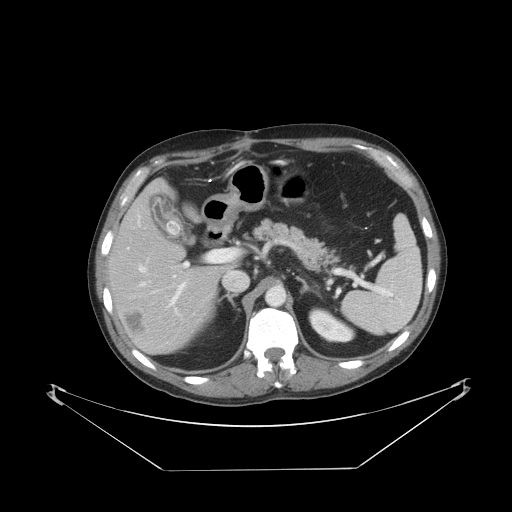

CT scan slice; Abdomen; 512x512

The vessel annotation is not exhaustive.
6 hepatic vessel regions are bounded by bbox=[139, 265, 146, 273]; bbox=[166, 281, 186, 317]; bbox=[137, 216, 140, 226]; bbox=[173, 275, 175, 277]; bbox=[140, 281, 150, 286]; bbox=[127, 247, 128, 249]. The liver tumor appears at bbox=[122, 310, 146, 335].